Slice 293 of 689. Field of view 360x360 mm. CT. 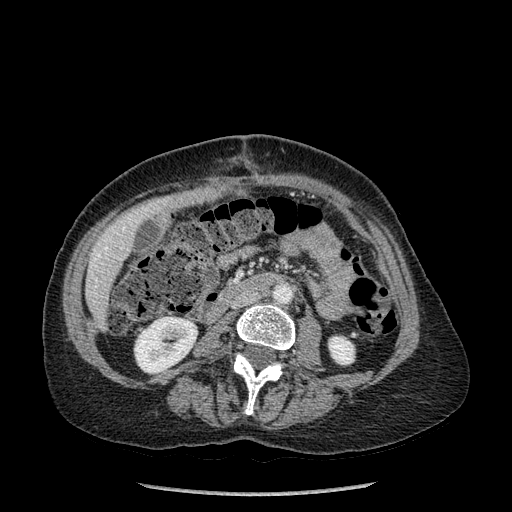
Annotated regions:
- bone: {"x1": 236, "y1": 303, "x2": 295, "y2": 350}, {"x1": 234, "y1": 353, "x2": 283, "y2": 414}
- liver: {"x1": 85, "y1": 203, "x2": 162, "y2": 332}, {"x1": 161, "y1": 196, "x2": 171, "y2": 204}
- kidney: {"x1": 134, "y1": 317, "x2": 197, "y2": 372}, {"x1": 329, "y1": 337, "x2": 353, "y2": 364}